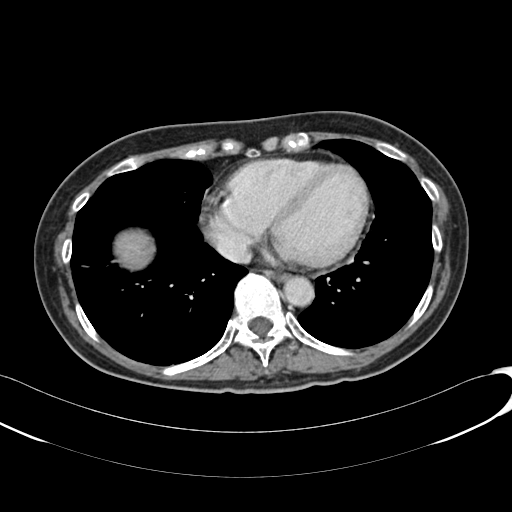 CT scan slice
{"liver": ["l=118, t=232, r=150, b=264"]}